FLAIR magnetic resonance.
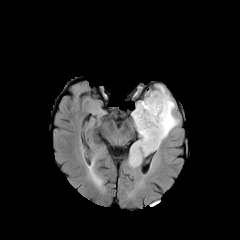
T1-weighted MR.
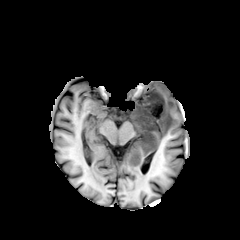
Post-contrast T1-weighted MRI.
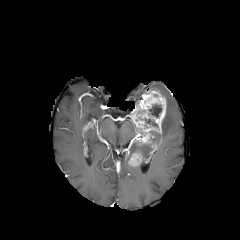
T2-weighted MR image.
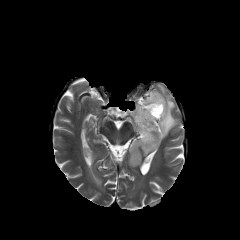
240x240; Head
<segmentation>
  <edema>152, 85, 179, 144; 130, 142, 153, 159</edema>
  <non-enhancing_tumor_core>145, 119, 157, 127; 149, 105, 162, 117</non-enhancing_tumor_core>
  <enhancing_tumor>131, 90, 166, 143</enhancing_tumor>
</segmentation>